FLAIR MR image.
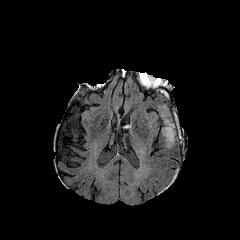
T1-weighted MRI.
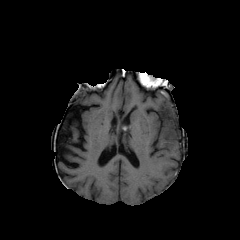
Post-contrast T1-weighted MR.
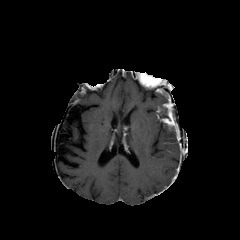
T2-weighted MR.
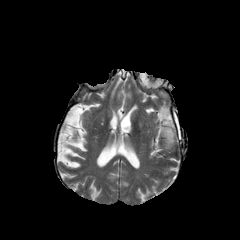
non-enhancing tumor core: (x1=140, y1=74, x2=162, y2=93), (x1=162, y1=120, x2=175, y2=136), (x1=166, y1=94, x2=173, y2=111) | enhancing tumor: (x1=159, y1=104, x2=179, y2=139) | edema: (x1=161, y1=126, x2=175, y2=148)